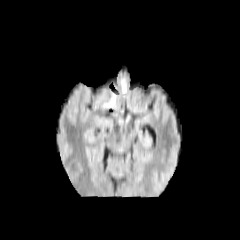
FLAIR MR.
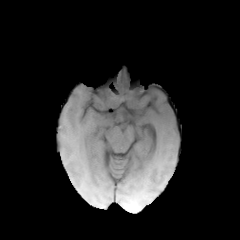
T1-weighted MR image of the same slice.
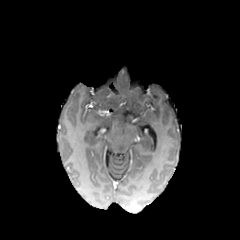
Post-contrast T1-weighted magnetic resonance.
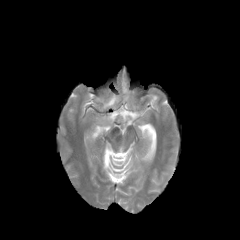
T2-weighted MR of the same slice.
240x240 px | Brain
The non-enhancing tumor core is located at 90,87,113,109.